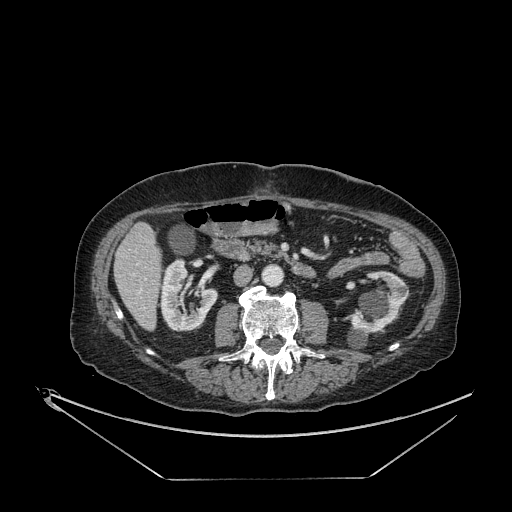 Image size 512x512, CT
The liver lies within 114,223,160,330. 4 kidney regions are bounded by 346,282,354,289; 161,260,217,330; 193,260,202,266; 351,271,408,332.